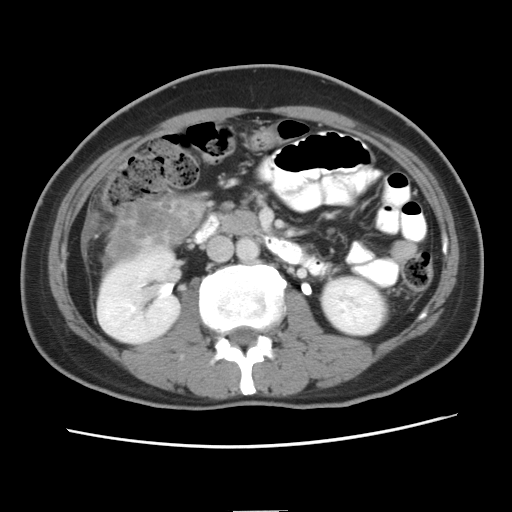

CT slice, Abdomen
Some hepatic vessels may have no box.
The liver tumor is located at [109,199,203,257].